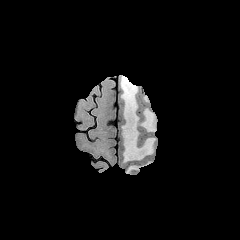
FLAIR MRI.
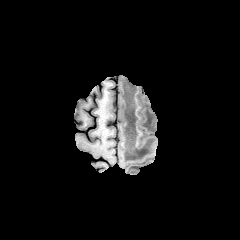
T1-weighted MR.
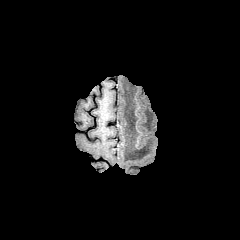
Same slice, post-contrast T1-weighted magnetic resonance.
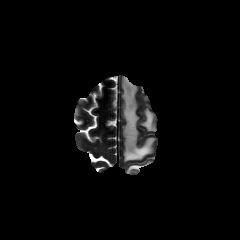
Same slice, T2-weighted MRI.
240x240.
edema:
  - bbox=[128, 165, 139, 171]
  - bbox=[120, 78, 154, 161]